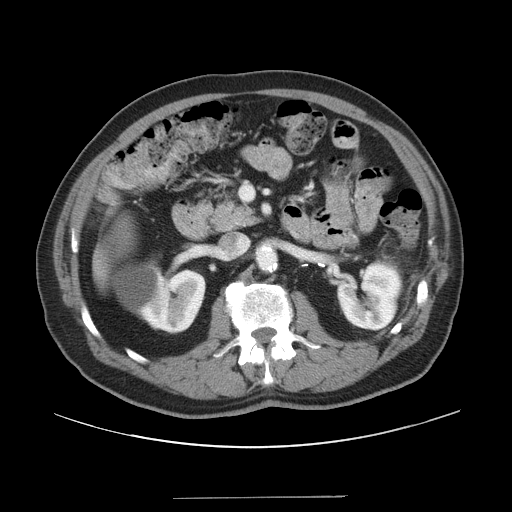

Computed tomography, 512x512

<segmentation>
  <pancreas>208:196:260:232</pancreas>
</segmentation>